Slice index 18, CT scan slice, Image size 512x512 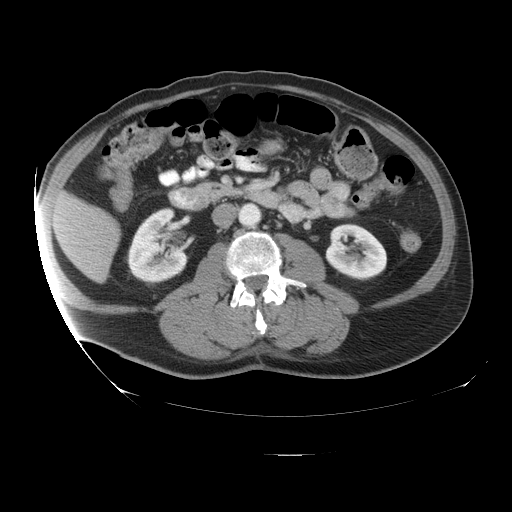 2 colon tumor regions are bounded by <box>109,131,162,169</box>, <box>114,122,142,144</box>.